CT scan slice. 512x512.
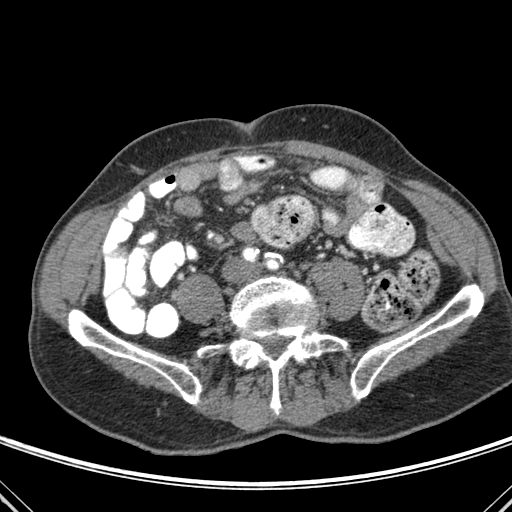 Bone = [197, 345, 223, 356], [350, 284, 483, 400], [229, 276, 347, 411], [68, 309, 201, 404].